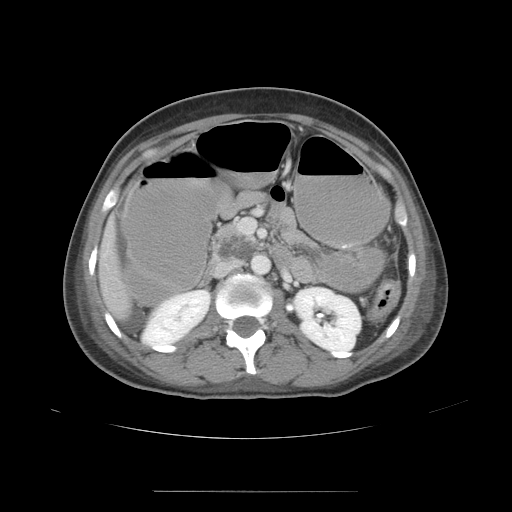
Computed tomography, Image size 512x512
The colon tumor lies within bbox=[377, 282, 394, 296].